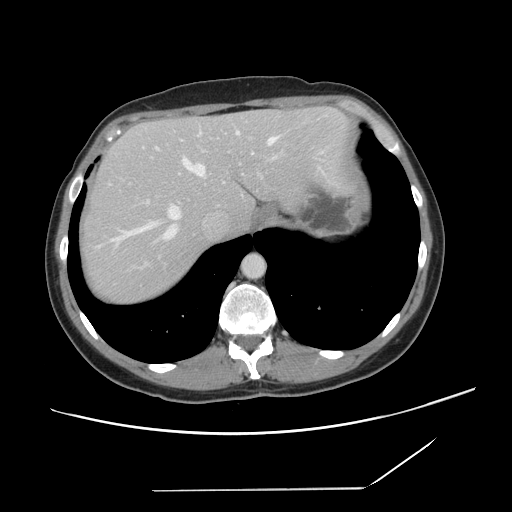 Abdomen; 512x512; CT
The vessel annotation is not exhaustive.
Hepatic vessel: box=[272, 156, 276, 159]; box=[109, 222, 156, 243]; box=[236, 131, 238, 134]; box=[160, 225, 176, 239]; box=[182, 157, 204, 175]; box=[97, 246, 99, 247]; box=[169, 205, 180, 220]; box=[178, 173, 180, 174]; box=[142, 263, 147, 266]; box=[198, 130, 200, 135]; box=[147, 200, 148, 203]; box=[156, 147, 158, 149]; box=[268, 136, 278, 144].